CT slice. Field of view 500x500 mm. Image size 512x512. 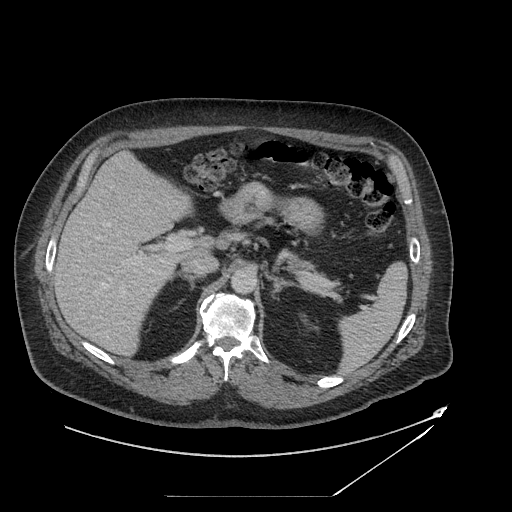

Pancreas: bounding box box(283, 251, 322, 274); box(303, 284, 342, 301).